Lower abdomen. Computed tomography. 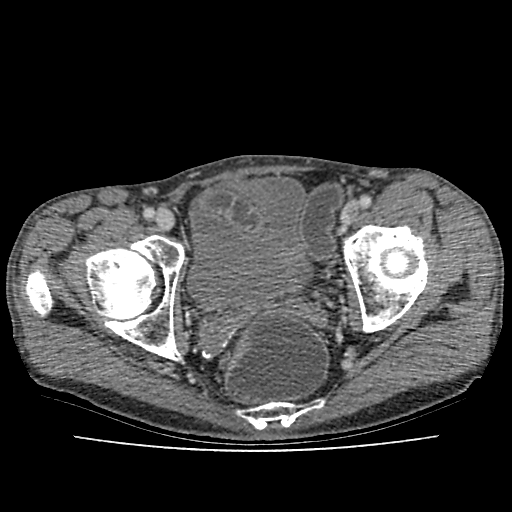 The urinary bladder is located at (187, 175, 317, 308).